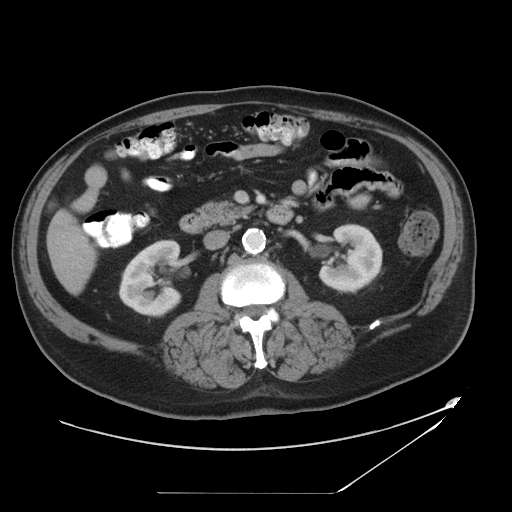
CT image | Abdomen
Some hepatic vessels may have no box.
6 hepatic vessel regions appear at l=77, t=236, r=81, b=238; l=69, t=248, r=71, b=250; l=81, t=244, r=85, b=247; l=73, t=239, r=76, b=241; l=78, t=265, r=80, b=267; l=86, t=251, r=89, b=252.